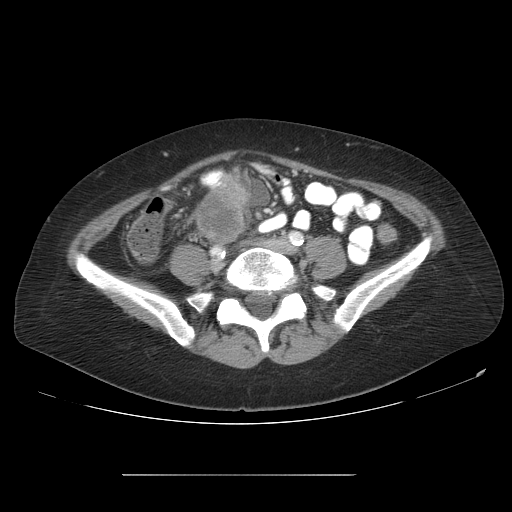

Computed tomography | 512x512 px
The colon tumor lies within rect(196, 174, 248, 244).